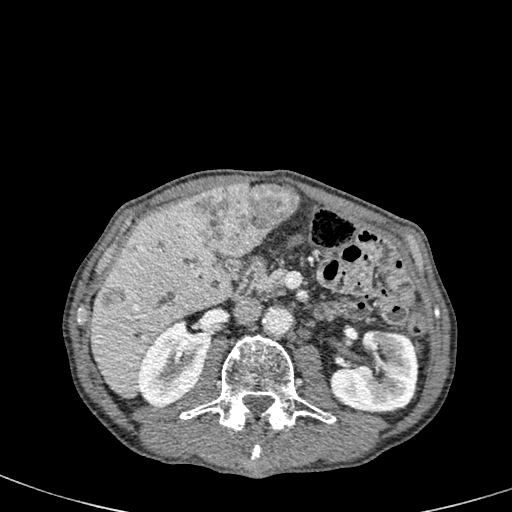 CT

Liver: box=[90, 197, 233, 398].
Focal liver lesion: box=[196, 184, 297, 256]; box=[101, 288, 125, 307].
Kidney: box=[331, 328, 417, 411]; box=[138, 317, 210, 406].